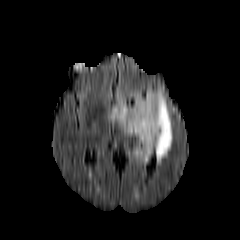
FLAIR MR image.
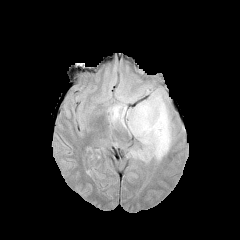
T1-weighted MR image.
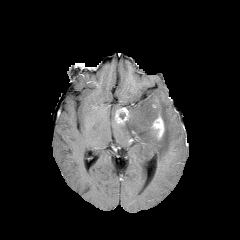
Post-contrast T1-weighted MR image of the same slice.
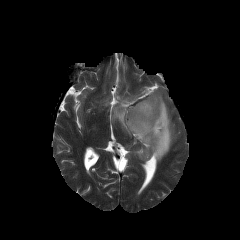
T2-weighted MRI of the same slice.
240x240 px; Brain
Enhancing tumor: bounding box (x1=115, y1=107, x2=129, y2=123), (x1=152, y1=115, x2=164, y2=138).
Edema: bounding box (x1=110, y1=87, x2=172, y2=164).